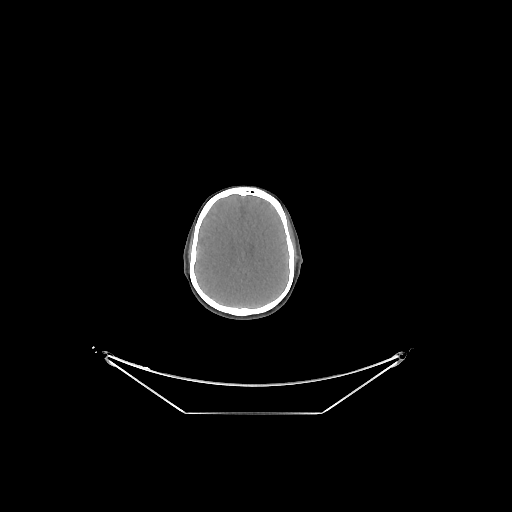

Head; CT image
<segmentation>
  <brain>box(194, 194, 289, 308)</brain>
</segmentation>